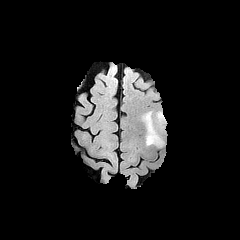
FLAIR magnetic resonance.
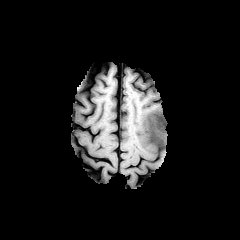
T1-weighted MR image.
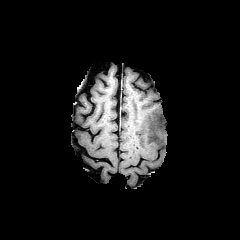
Post-contrast T1-weighted magnetic resonance of the same slice.
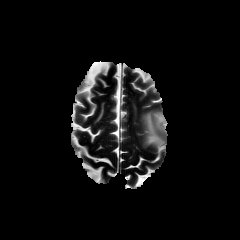
T2-weighted MRI.
240x240 | Brain
edema: [x1=146, y1=110, x2=165, y2=147] | non-enhancing tumor core: [x1=145, y1=111, x2=153, y2=140]